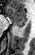 MR; Medial temporal lobe

The posterior hippocampus is located at (x1=16, y1=23, x2=25, y2=27). The anterior hippocampus is at (x1=7, y1=6, x2=27, y2=22).